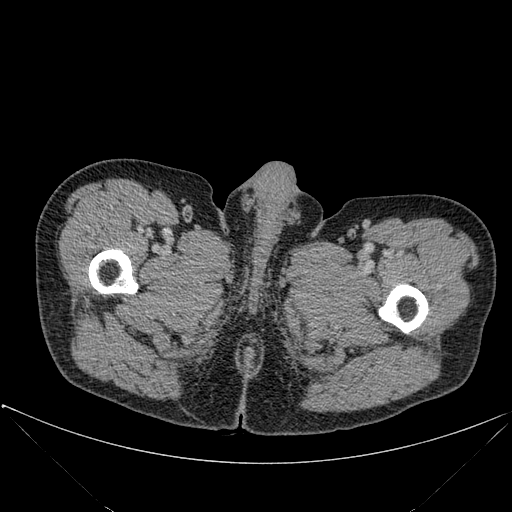 CT scan slice
{"bone": ["bbox=[88, 249, 137, 293]", "bbox=[379, 284, 428, 332]"]}